Field of view 240x240 mm. Slice 52/155.
FLAIR MR.
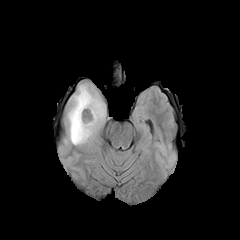
T1-weighted MR image.
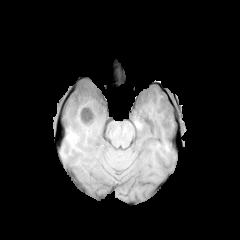
Post-contrast T1-weighted magnetic resonance.
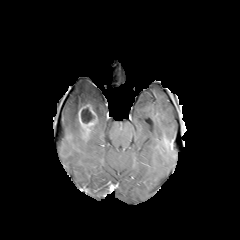
T2-weighted MRI.
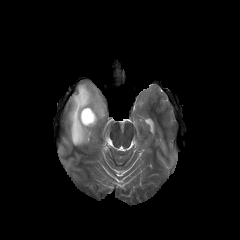
Enhancing tumor: bounding box 78, 107, 97, 141.
Edema: bounding box 65, 82, 106, 145.
Non-enhancing tumor core: bounding box 81, 104, 95, 123.